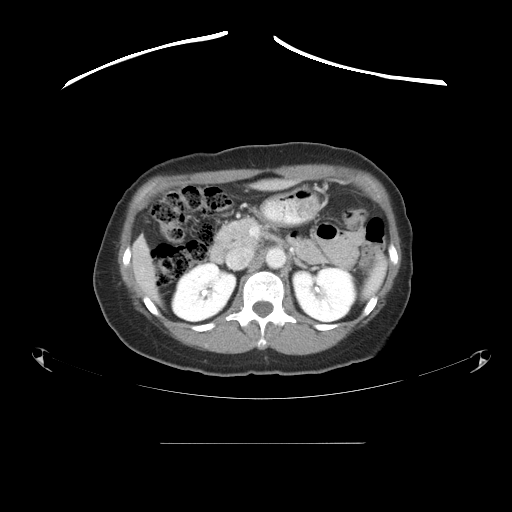 CT, Abdomen
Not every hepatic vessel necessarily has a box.
{
  "hepatic_vessel": [
    "x1=250, y1=230, x2=257, y2=234",
    "x1=227, y1=249, x2=251, y2=268"
  ]
}